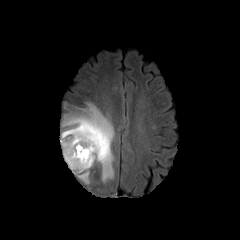
FLAIR MRI.
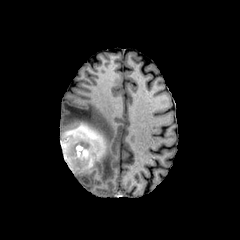
Same slice, T1-weighted MR.
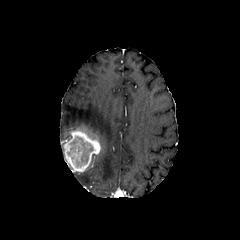
Post-contrast T1-weighted magnetic resonance.
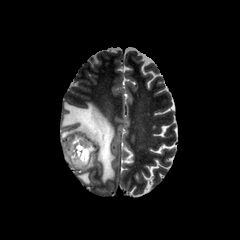
Same slice, T2-weighted MR.
Head
<segmentation>
  <edema>left=62, top=101, right=113, bottom=182; left=77, top=173, right=89, bottom=183</edema>
  <non-enhancing_tumor_core>left=61, top=135, right=93, bottom=167; left=85, top=153, right=94, bottom=170; left=63, top=124, right=106, bottom=158</non-enhancing_tumor_core>
  <enhancing_tumor>left=65, top=131, right=99, bottom=172</enhancing_tumor>
</segmentation>